240x240; Head
FLAIR magnetic resonance.
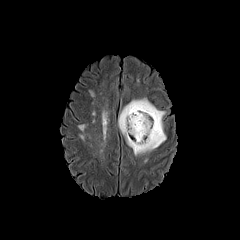
T1-weighted MR image.
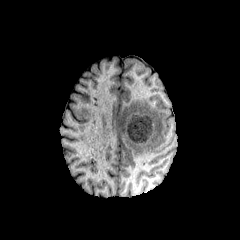
Post-contrast T1-weighted MR image.
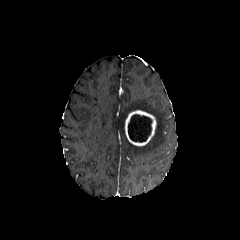
T2-weighted MR.
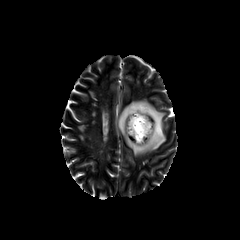
enhancing_tumor:
  - box(124, 110, 156, 147)
non-enhancing_tumor_core:
  - box(127, 114, 152, 142)
edema:
  - box(77, 124, 86, 132)
  - box(119, 100, 165, 156)